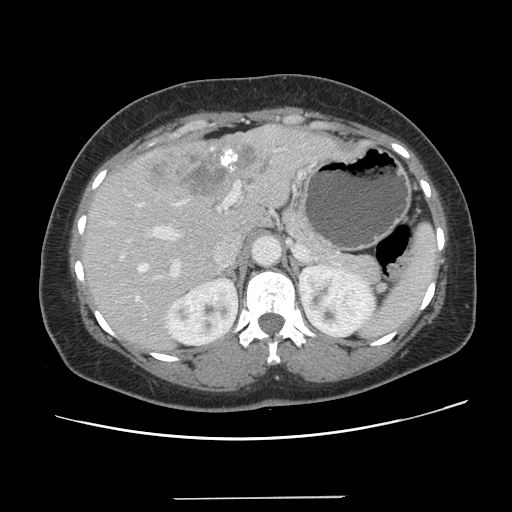 CT scan slice.
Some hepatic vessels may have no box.
Liver tumor at 144,141,270,195.
Hepatic vessel at 218,208,220,210; 223,181,240,208; 127,240,129,241; 120,255,122,260; 176,201,184,204; 156,276,160,277; 152,227,175,238; 171,262,179,276; 136,296,139,300; 139,264,147,271; 137,204,141,205.